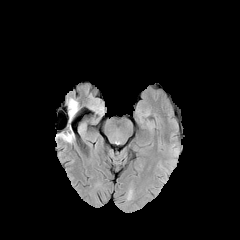
FLAIR MR.
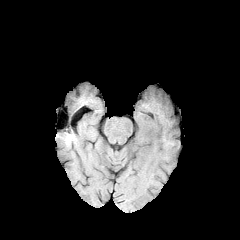
Same slice, T1-weighted MRI.
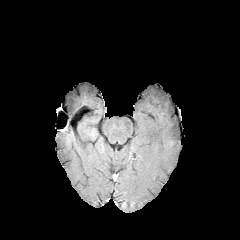
Post-contrast T1-weighted magnetic resonance of the same slice.
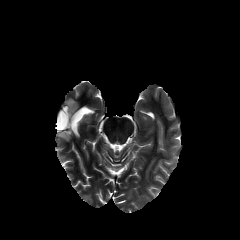
T2-weighted MR.
Head. 240x240.
Edema: bounding box [x1=59, y1=133, x2=70, y2=141], [x1=67, y1=98, x2=79, y2=121].